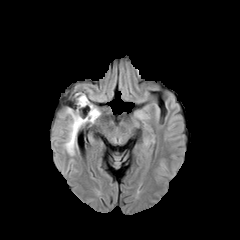
FLAIR magnetic resonance.
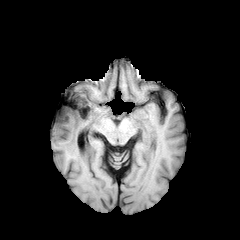
Same slice, T1-weighted MR.
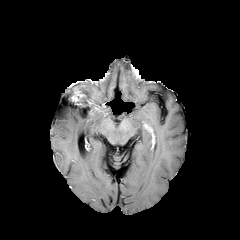
Same slice, post-contrast T1-weighted MRI.
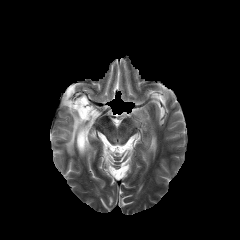
T2-weighted MR image.
Head. 240x240 px.
Findings:
* enhancing tumor: region(74, 92, 85, 104)
* non-enhancing tumor core: region(72, 91, 89, 121); region(69, 90, 78, 101)
* edema: region(57, 96, 100, 155)